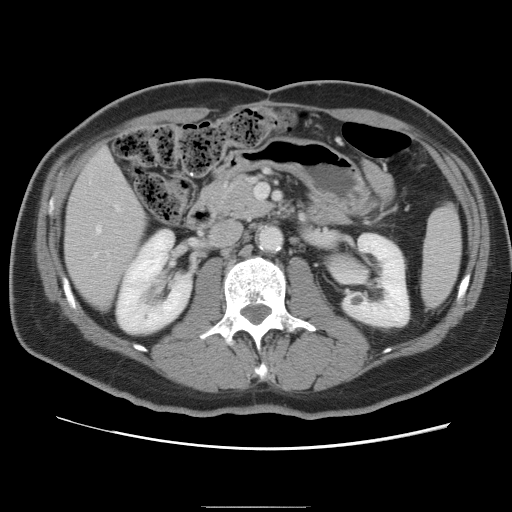
CT, Abdomen

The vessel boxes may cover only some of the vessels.
3 hepatic vessel regions appear at bbox=[93, 252, 96, 255]; bbox=[115, 203, 119, 209]; bbox=[96, 226, 100, 231].